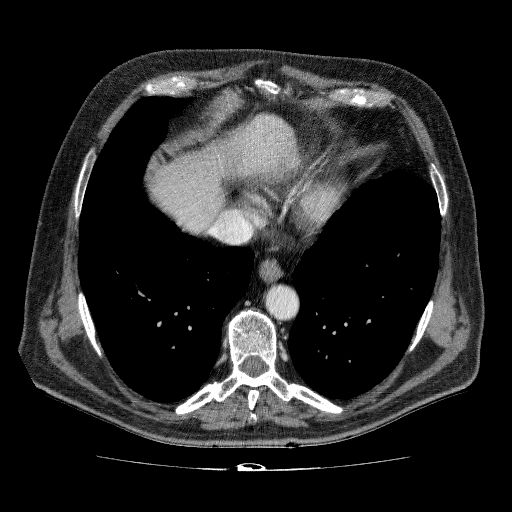
Liver | 512x512 | CT image
Liver = [151,114,299,233].